Slice 99 of 151 | Abdomen | CT scan slice | Field of view 421 mm wide, 1.50 mm slice spacing

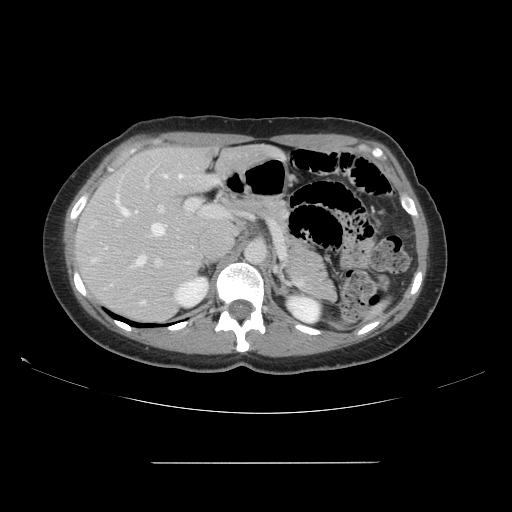 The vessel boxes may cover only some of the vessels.
Principal 15 of 16 hepatic vessel regions — (x1=91, y1=258, x2=98, y2=262), (x1=129, y1=255, x2=145, y2=268), (x1=185, y1=199, x2=201, y2=210), (x1=155, y1=259, x2=160, y2=266), (x1=144, y1=173, x2=149, y2=187), (x1=162, y1=174, x2=167, y2=177), (x1=149, y1=223, x2=165, y2=236), (x1=158, y1=205, x2=163, y2=211), (x1=114, y1=192, x2=130, y2=217), (x1=208, y1=213, x2=225, y2=217), (x1=117, y1=220, x2=121, y2=224), (x1=140, y1=301, x2=145, y2=304), (x1=203, y1=212, x2=207, y2=214), (x1=135, y1=210, x2=137, y2=212), (x1=178, y1=175, x2=182, y2=179).